Image width 330 mm; CT
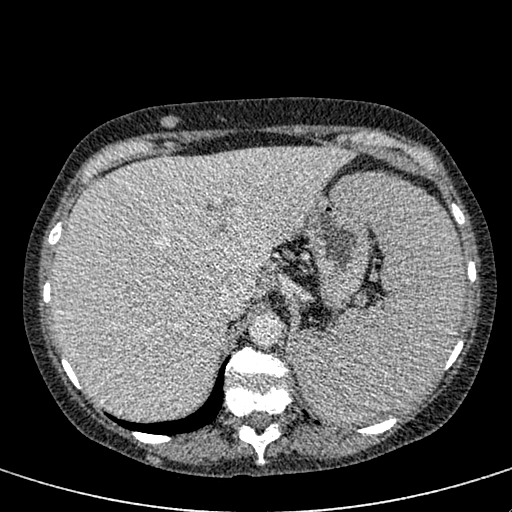
liver:
  - <bbox>52, 148, 358, 419</bbox>